Computed tomography; Slice 44/82
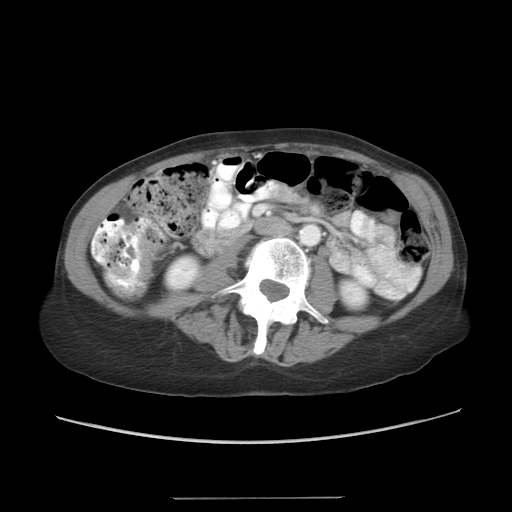

Colon tumor at (x1=137, y1=238, x2=156, y2=280).